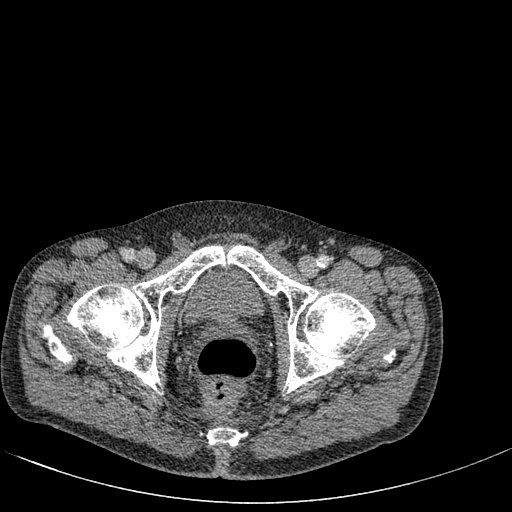 Lower abdomen | CT image
The urinary bladder is at {"x1": 178, "y1": 264, "x2": 266, "y2": 326}.